512x512 px; CT scan slice; Abdomen
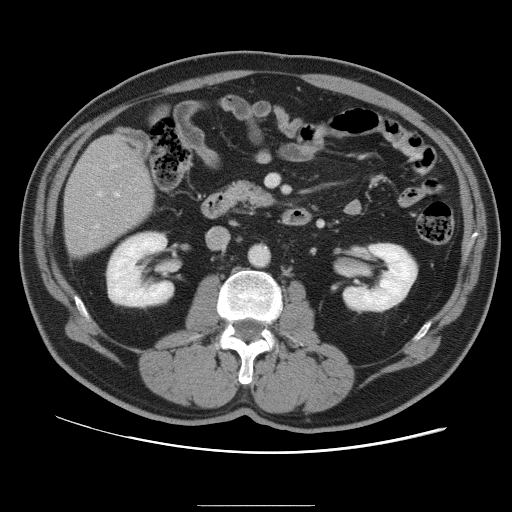

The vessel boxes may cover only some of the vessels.
Segmented structures:
- hepatic vessel: 115,193,119,195; 109,165,118,168; 95,225,99,227; 113,152,114,154; 97,192,102,195; 138,208,140,210
- liver tumor: 72,247,83,252